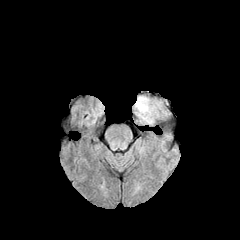
FLAIR magnetic resonance.
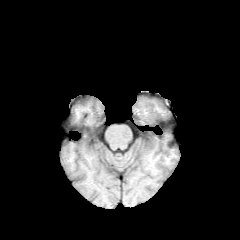
T1-weighted magnetic resonance of the same slice.
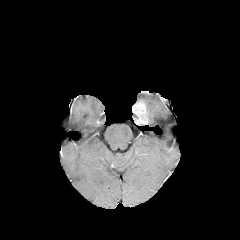
Same slice, post-contrast T1-weighted MR.
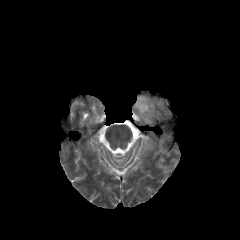
T2-weighted MR.
{
  "enhancing_tumor": [
    "l=135, t=103, r=147, b=124"
  ],
  "non-enhancing_tumor_core": [
    "l=138, t=99, r=149, b=122"
  ],
  "edema": [
    "l=135, t=95, r=162, b=124"
  ]
}